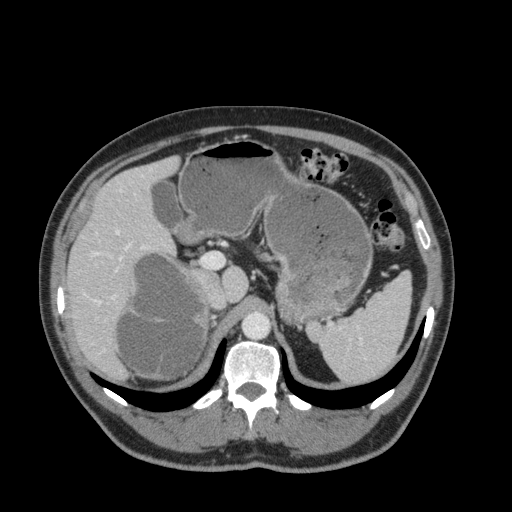

CT slice

<segmentation>
  <liver>(x1=222, y1=267, x2=247, y2=300), (x1=68, y1=158, x2=176, y2=377)</liver>
</segmentation>